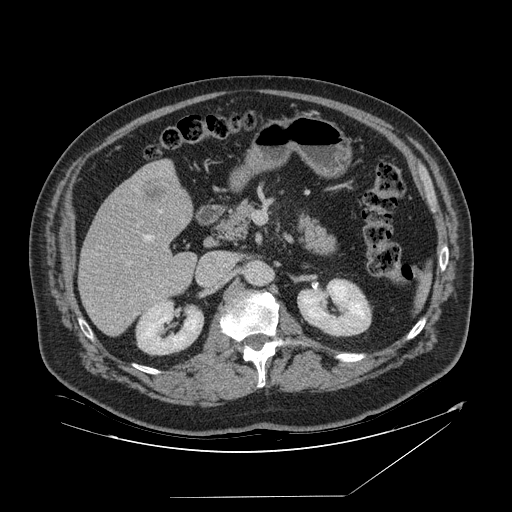
CT
spleen: {"x1": 414, "y1": 270, "x2": 430, "y2": 311}